FLAIR MRI.
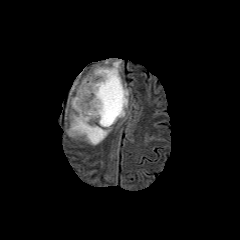
T1-weighted MRI.
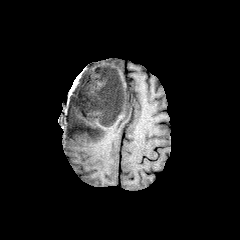
Post-contrast T1-weighted MR image.
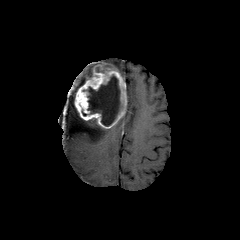
T2-weighted MRI.
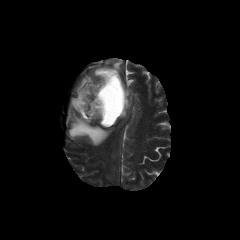
Enhancing tumor = rect(74, 62, 127, 128).
Edema = rect(72, 78, 84, 91); rect(103, 58, 122, 73); rect(120, 82, 133, 118); rect(65, 97, 112, 145).
Non-enhancing tumor core = rect(88, 76, 121, 126).